Thorax | CT
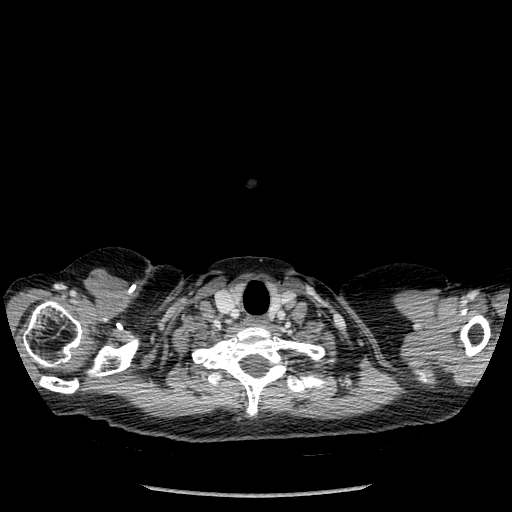 bone: [x1=192, y1=324, x2=333, y2=415], [x1=415, y1=370, x2=432, y2=382], [x1=23, y1=300, x2=84, y2=366], [x1=39, y1=376, x2=78, y2=393], [x1=460, y1=314, x2=490, y2=357], [x1=87, y1=339, x2=138, y2=377] | lung: [x1=246, y1=287, x2=267, y2=313]